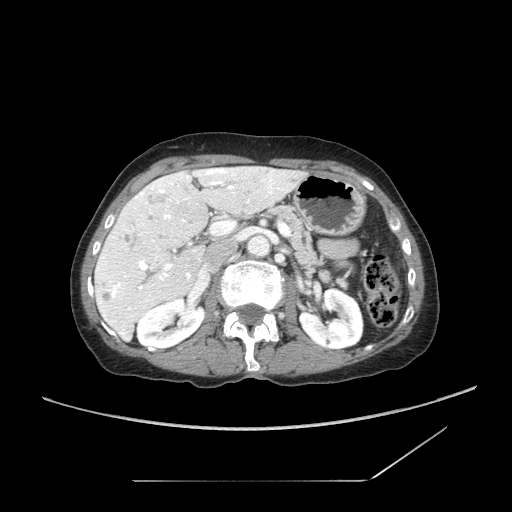
512x512, Computed tomography
Pancreas = <bbox>271, 206, 346, 287</bbox>.